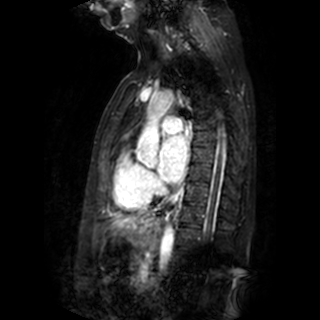 320x320 px | MRI
{
  "left_atrium": [
    {"x1": 158, "y1": 135, "x2": 186, "y2": 183}
  ]
}